CT slice. 512x512 px. Slice 305 of 696.

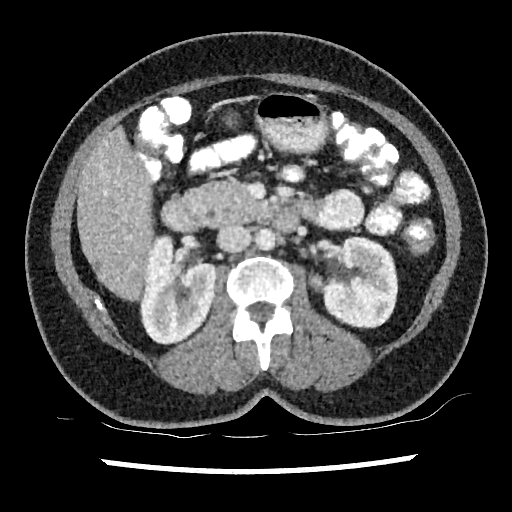

Segmented structures:
• kidney: (315, 237, 396, 326), (141, 237, 215, 343)
• liver: (77, 127, 153, 297)